FLAIR MRI.
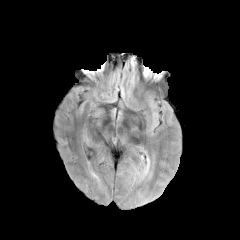
T1-weighted MR image.
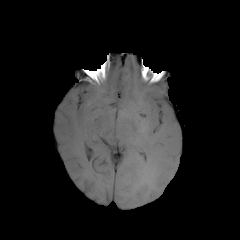
Post-contrast T1-weighted MR.
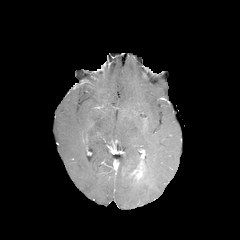
T2-weighted MR.
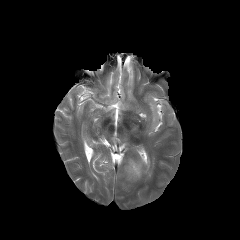
Brain
Findings:
* enhancing tumor: [130,155,144,181]
* edema: [144,157,149,173]